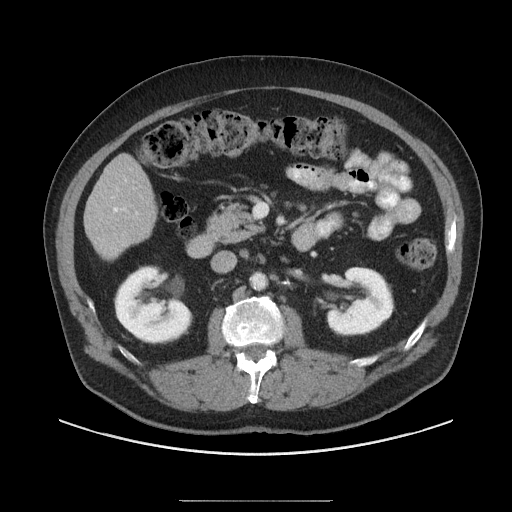
CT image
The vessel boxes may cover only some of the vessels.
- hepatic vessel: <bbox>114, 208, 117, 211</bbox>